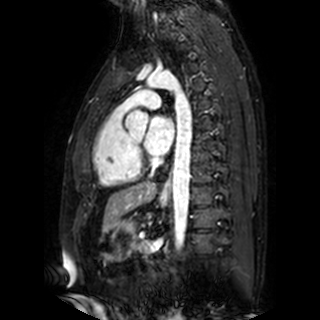
MRI. Image size 320x320. Heart.

- left atrium: l=145, t=117, r=173, b=154